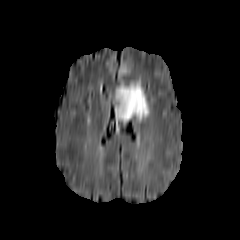
FLAIR MRI.
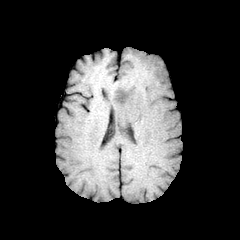
T1-weighted MRI.
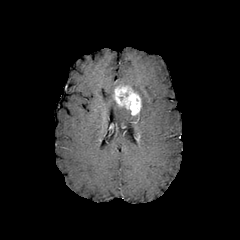
Post-contrast T1-weighted magnetic resonance.
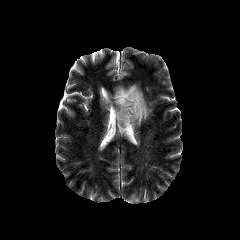
T2-weighted MR image.
Head. 240x240 px.
edema:
  - x1=115 y1=83 x2=150 y2=126
enhancing_tumor:
  - x1=114 y1=85 x2=141 y2=115